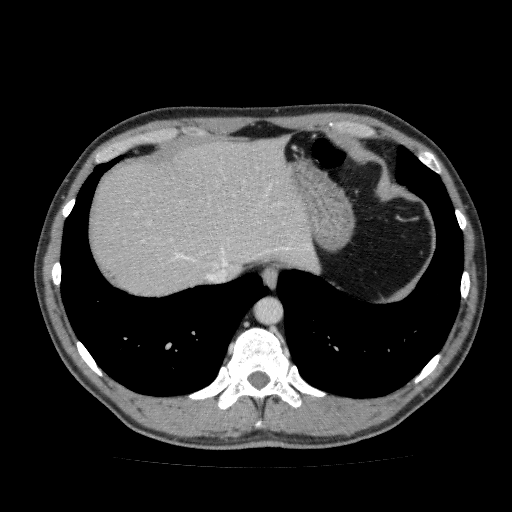 Computed tomography; Image size 512x512
Segmented structures:
• liver: 89,133,321,296